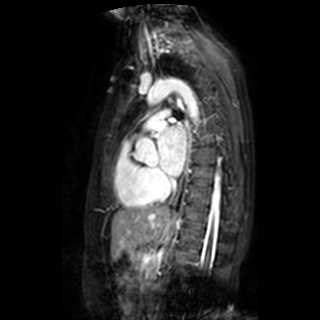 320x320 px; MR
* left atrium: x1=158 y1=126 x2=185 y2=175